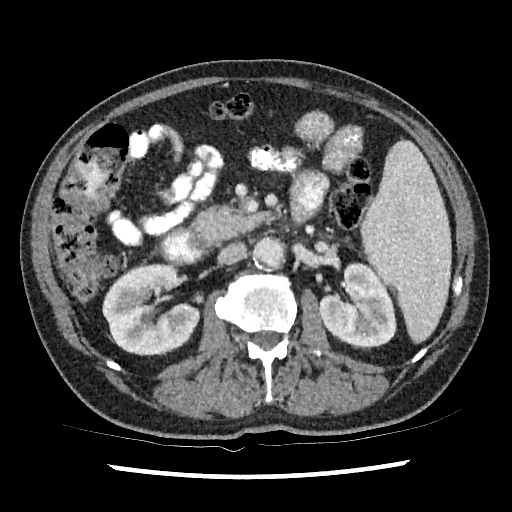
Abdomen; CT slice
Kidney: bounding box [x1=103, y1=265, x2=199, y2=354], [x1=319, y1=264, x2=395, y2=346].